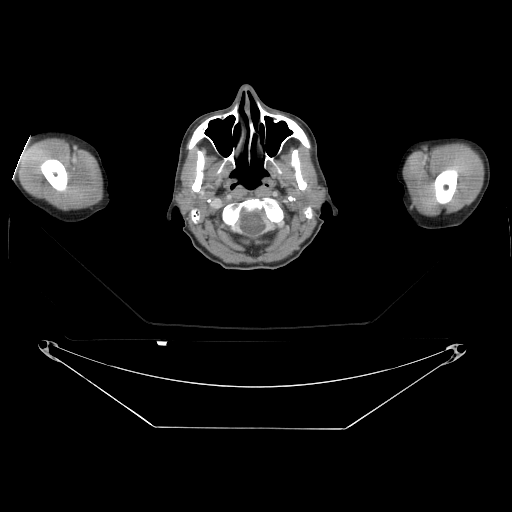 CT image. 10 bone regions are bounded by [x1=264, y1=155, x2=275, y2=165], [x1=189, y1=116, x2=221, y2=148], [x1=192, y1=151, x2=204, y2=192], [x1=41, y1=159, x2=67, y2=191], [x1=219, y1=153, x2=234, y2=171], [x1=258, y1=104, x2=309, y2=149], [x1=435, y1=168, x2=457, y2=203], [x1=223, y1=106, x2=237, y2=122], [x1=213, y1=197, x2=282, y2=234], [x1=291, y1=150, x2=306, y2=190].